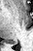
MRI; Medial temporal lobe

The posterior hippocampus lies within (7, 41, 14, 44).